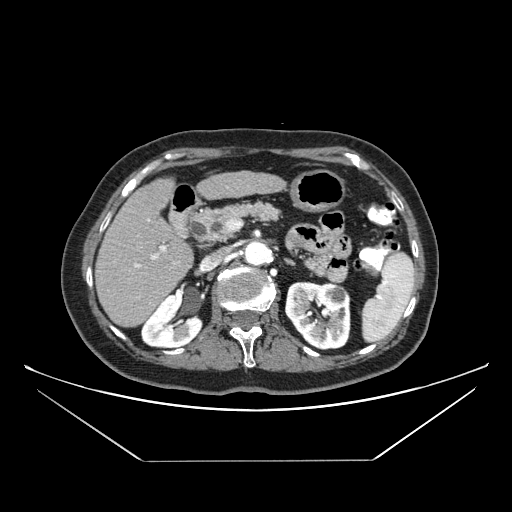

Abdomen; Computed tomography

Pancreas: bounding box [x1=186, y1=201, x2=282, y2=250].